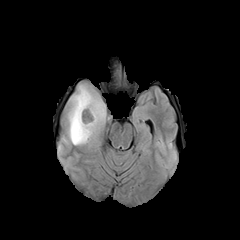
FLAIR MRI.
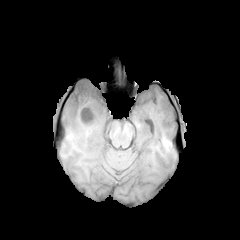
T1-weighted MR of the same slice.
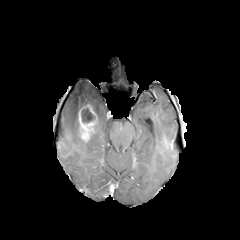
Post-contrast T1-weighted MR image.
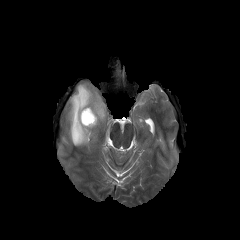
T2-weighted MR of the same slice.
Non-enhancing tumor core — {"x1": 80, "y1": 105, "x2": 99, "y2": 123}.
Edema — {"x1": 66, "y1": 83, "x2": 106, "y2": 146}.
Enhancing tumor — {"x1": 79, "y1": 111, "x2": 97, "y2": 142}.